FLAIR MR.
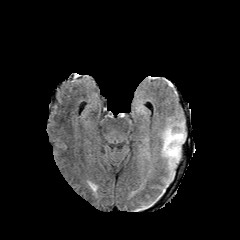
T1-weighted MR image.
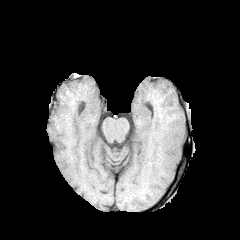
Post-contrast T1-weighted MR image.
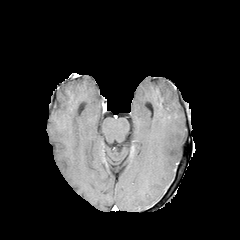
T2-weighted MR.
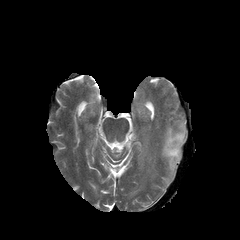
Head
The edema lies within region(163, 129, 184, 170).